Slice index 493, CT
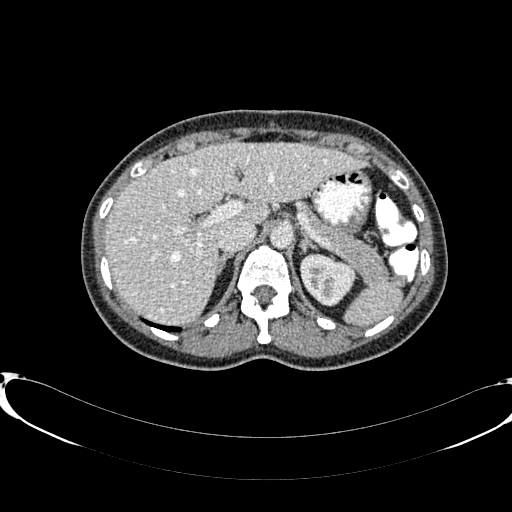

Liver at [104,143,369,324].
Kidney at [301,255,352,304].